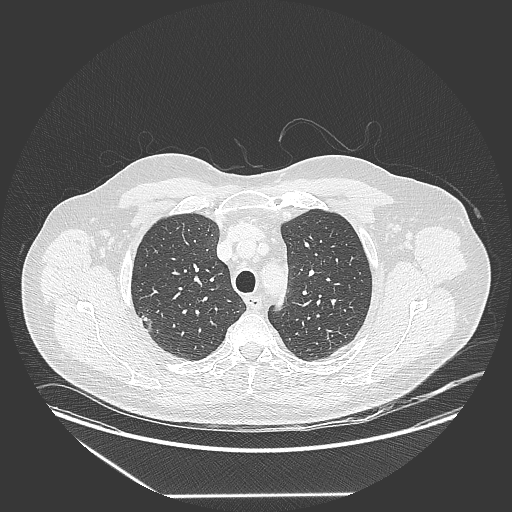 Computed tomography. Lung tumor: bounding box bbox(138, 315, 154, 332).